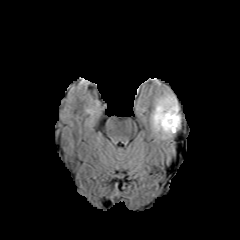
FLAIR MR.
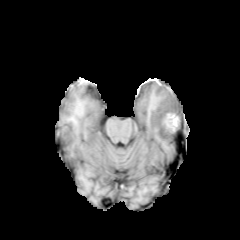
T1-weighted MR.
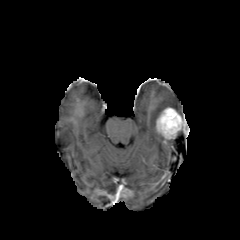
Post-contrast T1-weighted MRI of the same slice.
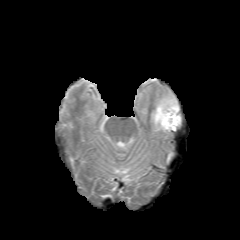
T2-weighted MR image.
Brain
Edema at (150, 88, 181, 139).
Enhancing tumor at (164, 113, 178, 129).